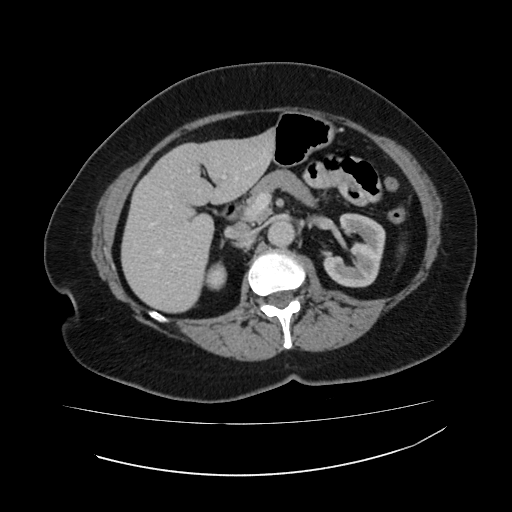 CT slice

<segmentation>
  <liver>{"x1": 122, "y1": 134, "x2": 274, "y2": 312}</liver>
  <kidney>{"x1": 323, "y1": 214, "x2": 384, "y2": 286}, {"x1": 205, "y1": 263, "x2": 225, "y2": 288}</kidney>
</segmentation>